CT. Image size 512x512. Liver.

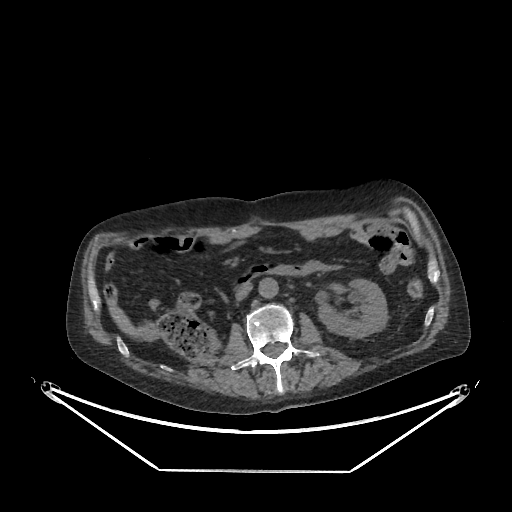

The kidney is bounded by (left=315, top=279, right=388, bottom=338). The liver lies within (left=107, top=299, right=156, bottom=339).